Liver | CT scan slice

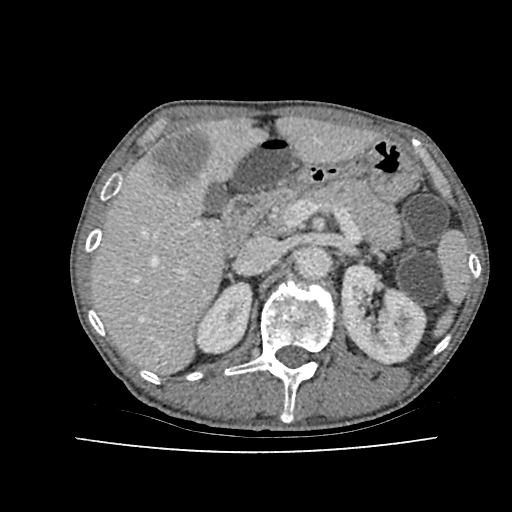
<segmentation>
  <liver>bbox=[93, 120, 261, 370]; bbox=[279, 119, 371, 161]</liver>
  <kidney>bbox=[342, 266, 424, 362]; bbox=[197, 283, 250, 352]</kidney>
  <liver_lesion>bbox=[150, 131, 213, 186]</liver_lesion>
</segmentation>